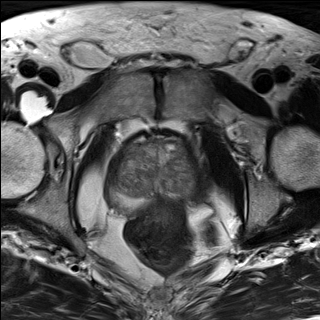
T2-weighted magnetic resonance.
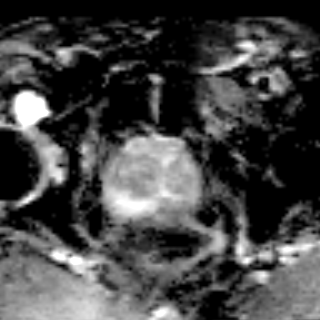
Same slice, ADC MRI.
320x320; Prostate
{"prostate_transition_zone": ["[107,137,195,199]"], "prostate_peripheral_zone": ["[106,179,154,212]"]}